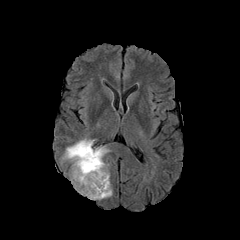
FLAIR MR.
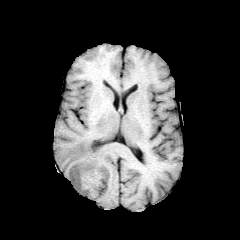
T1-weighted MRI.
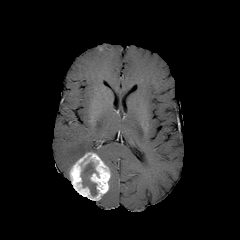
Same slice, post-contrast T1-weighted MR image.
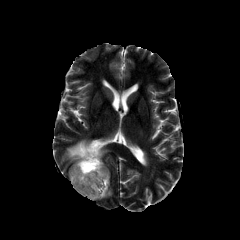
T2-weighted MR image.
Edema = left=101, top=183, right=112, bottom=199; left=62, top=138, right=109, bottom=164.
Non-enhancing tumor core = left=83, top=162, right=96, bottom=195.
Enhancing tumor = left=69, top=151, right=110, bottom=200.